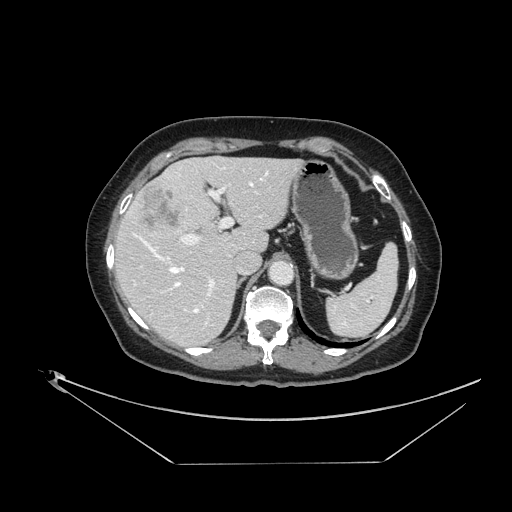
Abdomen | Computed tomography | Image size 512x512
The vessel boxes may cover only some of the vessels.
hepatic vessel: left=193, top=305, right=202, bottom=312; left=173, top=281, right=181, bottom=287; left=180, top=234, right=199, bottom=244; left=220, top=218, right=233, bottom=227; left=212, top=193, right=217, bottom=197; left=250, top=182, right=251, bottom=184; left=169, top=265, right=184, bottom=273; left=207, top=279, right=214, bottom=295; left=135, top=235, right=169, bottom=261 | liver tumor: left=133, top=182, right=184, bottom=230